FLAIR MR.
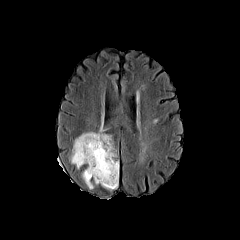
T1-weighted magnetic resonance.
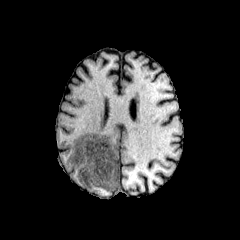
Post-contrast T1-weighted MR image.
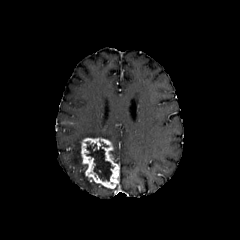
T2-weighted magnetic resonance.
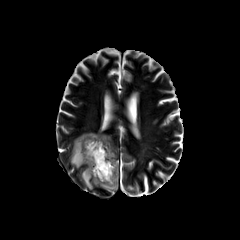
240x240 px; Brain
Edema = left=71, top=131, right=111, bottom=169; left=82, top=172, right=93, bottom=189.
Enhancing tumor = left=80, top=138, right=119, bottom=188.
Non-enhancing tumor core = left=85, top=141, right=114, bottom=181.